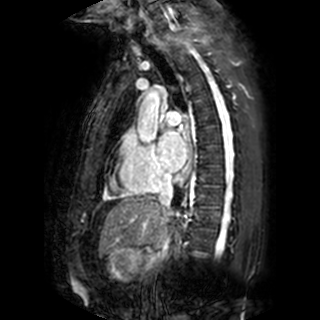
Image size 320x320, MR
The left atrium is at box=[158, 130, 186, 171].